Slice 409/846, CT, Abdomen
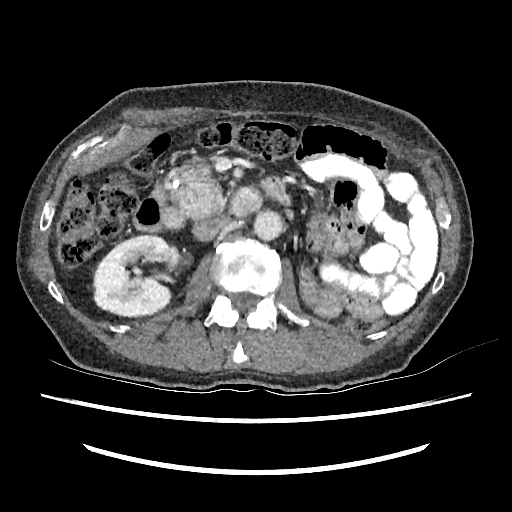
The kidney is bounded by <bbox>94, 236, 177, 316</bbox>.